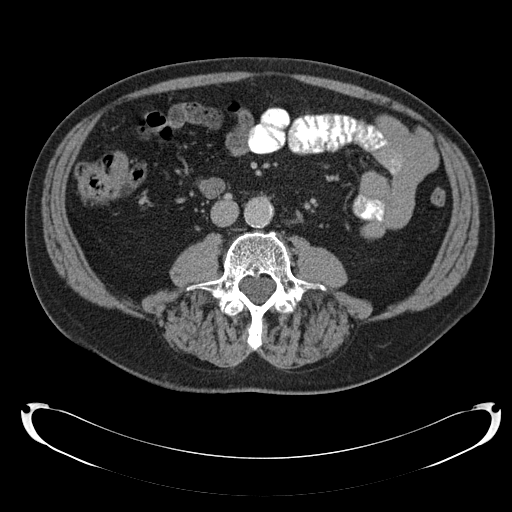

CT

Colon tumor at [101, 152, 128, 186].